Field of view 240 mm wide, 1.00 mm slice spacing; Brain
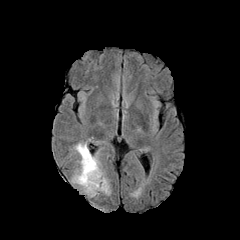
FLAIR MR image.
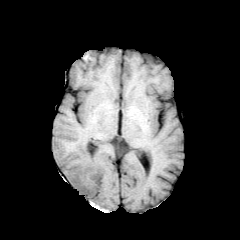
T1-weighted magnetic resonance.
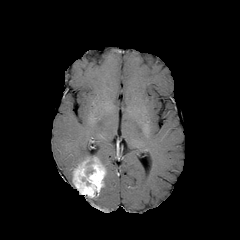
Post-contrast T1-weighted MR image.
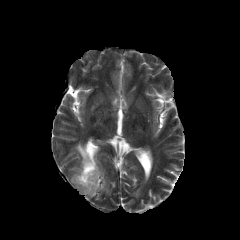
Same slice, T2-weighted MR image.
• edema: [x1=102, y1=177, x2=109, y2=193], [x1=73, y1=142, x2=90, y2=163]
• enhancing tumor: [x1=72, y1=156, x2=105, y2=197]